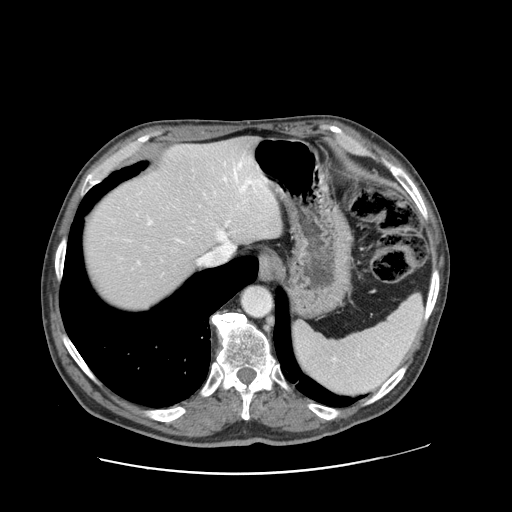
CT; Abdomen

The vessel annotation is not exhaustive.
Hepatic vessel at (left=148, top=219, right=151, bottom=224), (left=218, top=231, right=225, bottom=240), (left=241, top=178, right=266, bottom=193), (left=234, top=162, right=242, bottom=182), (left=224, top=177, right=225, bottom=180).